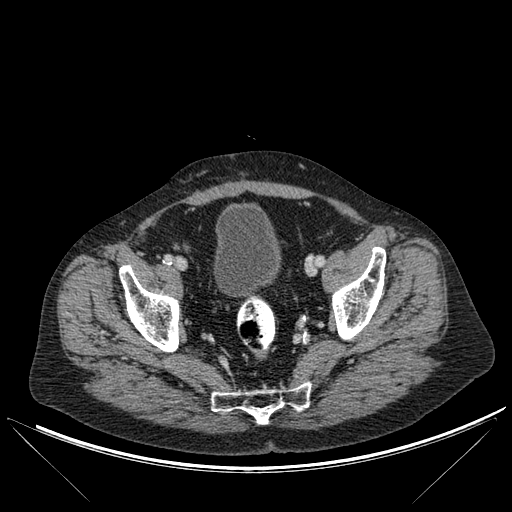
Lower abdomen; CT image
The urinary bladder lies within 213 204 281 298. 3 bone regions appear at 332 247 385 339, 119 265 179 351, 211 382 310 424.